Image size 240x240
FLAIR MR.
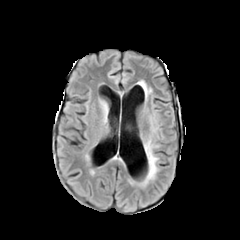
T1-weighted MRI.
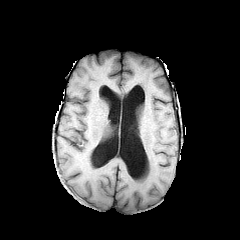
Post-contrast T1-weighted MR.
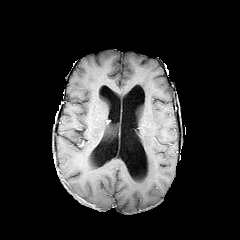
T2-weighted magnetic resonance.
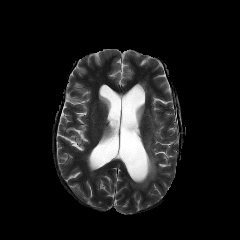
edema: left=138, top=81, right=150, bottom=105; left=152, top=125, right=160, bottom=138; left=150, top=111, right=157, bottom=124; left=138, top=138, right=159, bottom=185